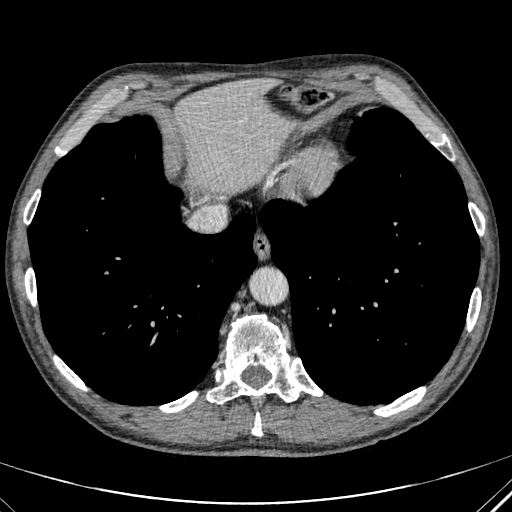

Abdomen; Image size 512x512; CT slice
{
  "liver": [
    "x1=175, y1=79, x2=292, y2=190"
  ]
}